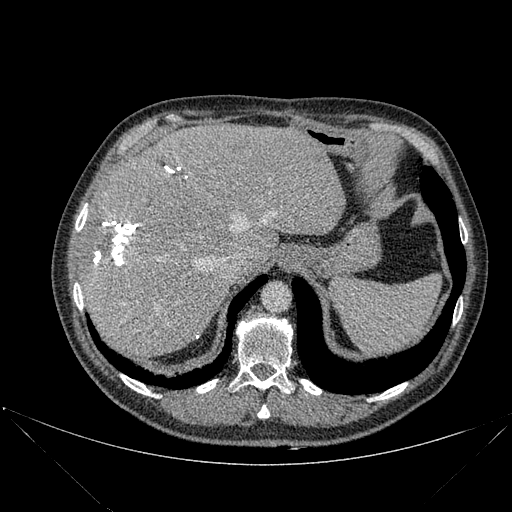

Computed tomography
{
  "lung": [
    "l=292, t=167, r=465, b=393",
    "l=88, t=275, r=267, b=388"
  ],
  "liver": [
    "l=79, t=124, r=345, b=356"
  ],
  "bone": [
    "l=230, t=317, r=292, b=393",
    "l=300, t=379, r=321, b=394",
    "l=196, t=379, r=217, b=393",
    "l=120, t=374, r=154, b=396",
    "l=75, t=206, r=87, b=230",
    "l=73, t=283, r=83, b=309",
    "l=460, t=221, r=467, b=243",
    "l=257, t=405, r=269, b=417",
    "l=453, t=304, r=462, b=324",
    "l=377, t=383, r=407, b=399"
  ]
}